CT scan slice; Field of view 291 mm wide, 2.50 mm slice spacing
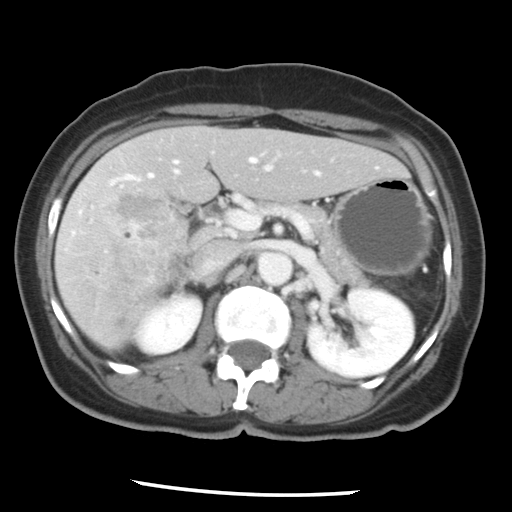 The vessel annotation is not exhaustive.
<segmentation>
  <hepatic_vessel>266,166,270,168; 109,181,113,184; 79,210,80,211; 227,205,260,235; 201,259,222,272; 266,243,292,251; 315,171,319,174; 119,174,138,179; 250,156,256,162; 72,231,73,232; 149,173,151,176; 173,167,179,174</hepatic_vessel>
  <liver_tumor>101,190,181,335</liver_tumor>
</segmentation>